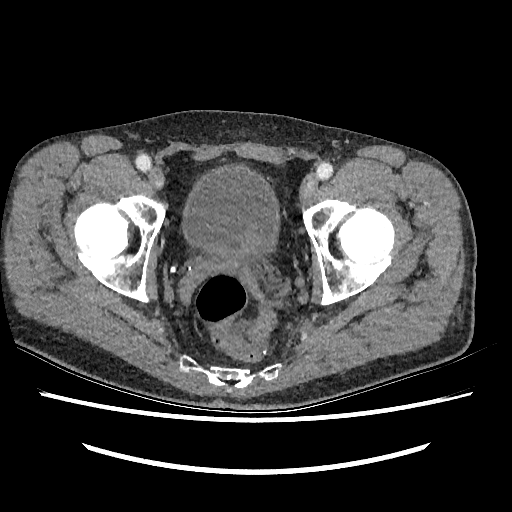
Lower abdomen. CT image.
urinary_bladder:
  - 236, 252, 256, 261
  - 182, 170, 276, 258